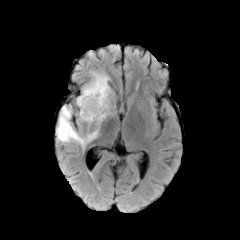
FLAIR MR.
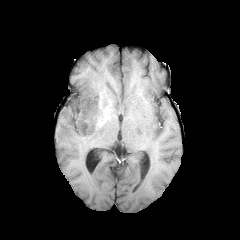
T1-weighted MR of the same slice.
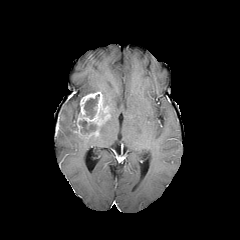
Post-contrast T1-weighted MR image of the same slice.
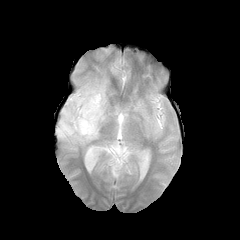
Same slice, T2-weighted MR image.
Image size 240x240. Head.
Non-enhancing tumor core at 78, 90, 106, 112; 76, 119, 100, 138; 84, 94, 99, 118.
Edema at 56, 97, 99, 149; 78, 72, 113, 123.
Enhancing tumor at 78, 92, 103, 122.